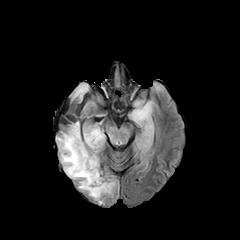
FLAIR MRI.
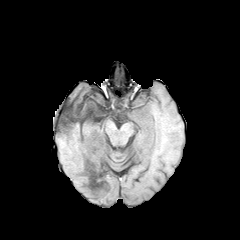
Same slice, T1-weighted magnetic resonance.
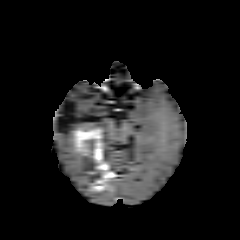
Post-contrast T1-weighted magnetic resonance of the same slice.
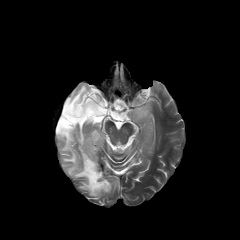
T2-weighted MR image of the same slice.
Image size 240x240
6 edema regions appear at [56,130,111,201], [130,101,151,123], [72,122,89,129], [82,96,104,117], [64,107,81,119], [69,84,90,106]. 2 enhancing tumor regions appear at [90,170,111,191], [73,128,102,167]. 6 non-enhancing tumor core regions appear at [59,107,96,133], [98,146,115,186], [84,139,95,156], [86,166,101,181], [80,123,103,133], [65,100,78,113].